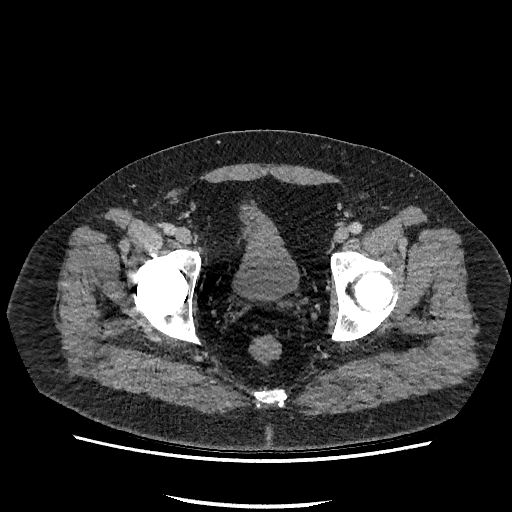

512x512; CT scan slice

urinary bladder: 233,201,299,301